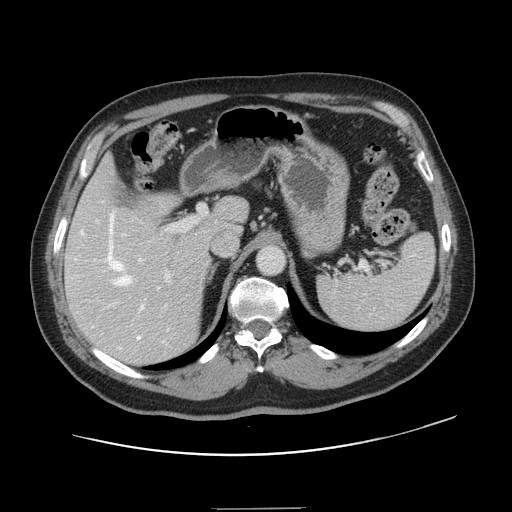

CT slice

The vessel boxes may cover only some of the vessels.
<segmentation>
  <hepatic_vessel>left=140, top=304, right=144, bottom=310; left=115, top=275, right=131, bottom=285; left=137, top=336, right=139, bottom=339; left=108, top=304, right=114, bottom=306; left=139, top=258, right=140, bottom=261; left=162, top=340, right=164, bottom=342; left=81, top=229, right=83, bottom=234; left=165, top=274, right=169, bottom=281; left=108, top=211, right=123, bottom=270</hepatic_vessel>
</segmentation>